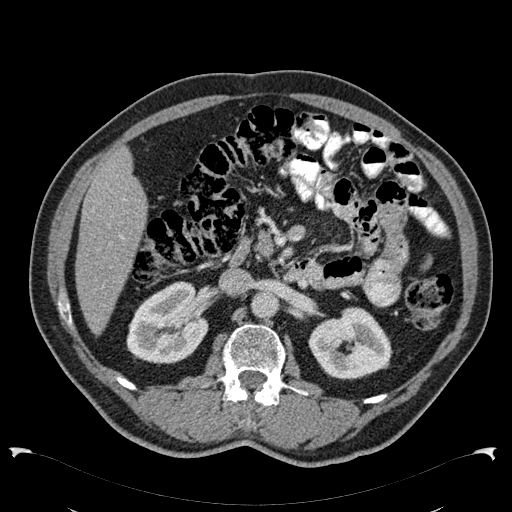
CT
Liver: (x1=77, y1=146, x2=147, y2=335).
Kidney: (x1=309, y1=307, x2=391, y2=378), (x1=127, y1=282, x2=212, y2=363).